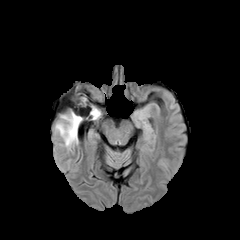
FLAIR magnetic resonance.
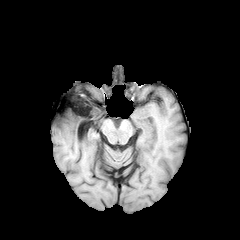
T1-weighted MR image.
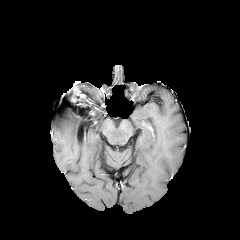
Post-contrast T1-weighted magnetic resonance of the same slice.
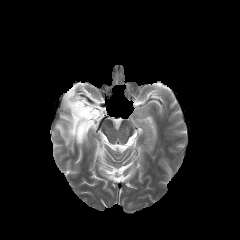
Same slice, T2-weighted magnetic resonance.
Non-enhancing tumor core at region(72, 89, 91, 108); region(60, 109, 85, 126).
Edema at region(92, 109, 100, 119); region(53, 116, 81, 150).